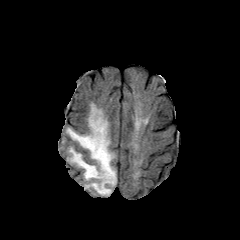
FLAIR MRI.
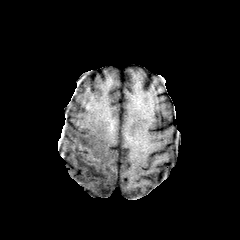
T1-weighted MR.
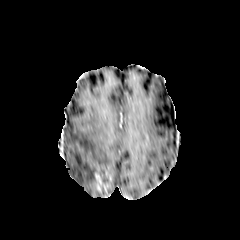
Post-contrast T1-weighted magnetic resonance.
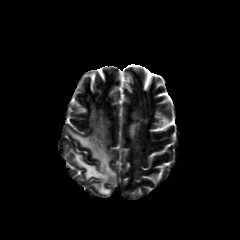
T2-weighted MR.
Brain.
<segmentation>
  <enhancing_tumor>(x1=94, y1=173, x2=107, y2=193)</enhancing_tumor>
  <edema>(x1=66, y1=105, x2=116, y2=196)</edema>
  <non-enhancing_tumor_core>(x1=90, y1=166, x2=111, y2=192)</non-enhancing_tumor_core>
</segmentation>